Liver. Computed tomography. Field of view 404x404 mm.
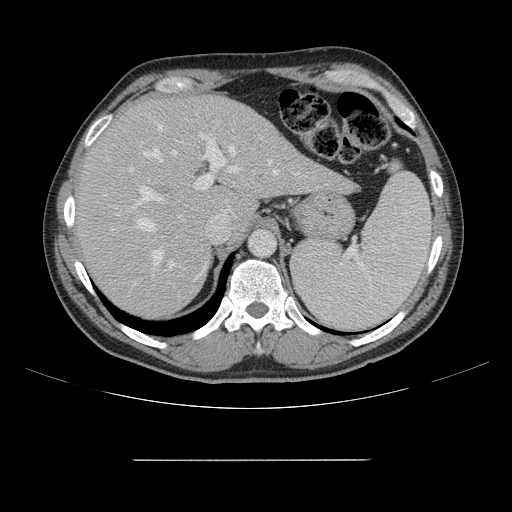 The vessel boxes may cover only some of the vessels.
14 hepatic vessel regions are bounded by (left=136, top=187, right=162, bottom=204), (left=138, top=218, right=154, bottom=230), (left=151, top=250, right=161, bottom=269), (left=129, top=167, right=132, bottom=170), (left=151, top=274, right=153, bottom=276), (left=269, top=160, right=271, bottom=163), (left=199, top=135, right=225, bottom=167), (left=168, top=260, right=174, bottom=269), (left=253, top=170, right=254, bottom=172), (left=194, top=174, right=212, bottom=189), (left=273, top=170, right=278, bottom=174), (left=230, top=146, right=235, bottom=154), (left=116, top=214, right=119, bottom=215), (left=228, top=166, right=237, bottom=172).